Brain | Image width 240 mm
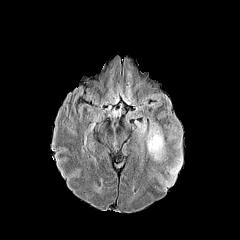
FLAIR MR image.
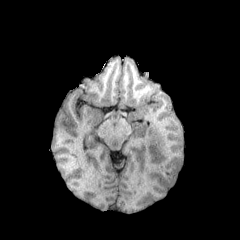
Same slice, T1-weighted MRI.
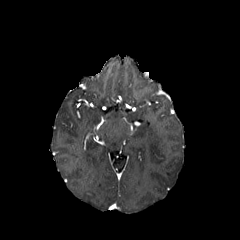
Post-contrast T1-weighted magnetic resonance.
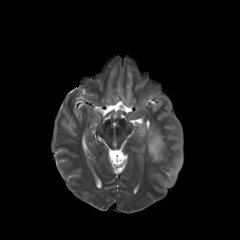
T2-weighted magnetic resonance.
Edema — x1=170 y1=155 x2=182 y2=175, x1=146 y1=123 x2=166 y2=164.